512x512 px. CT.

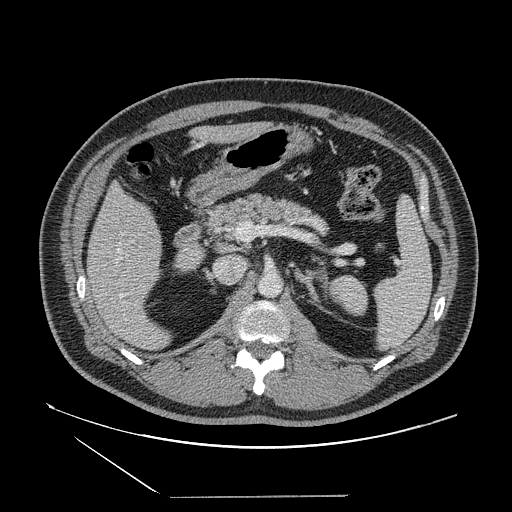
The pancreas lies within 200,192,329,254.